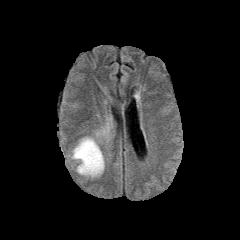
FLAIR MR.
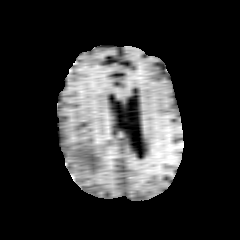
Same slice, T1-weighted magnetic resonance.
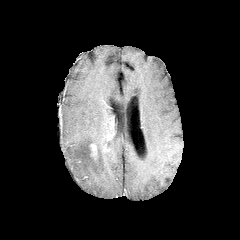
Same slice, post-contrast T1-weighted MRI.
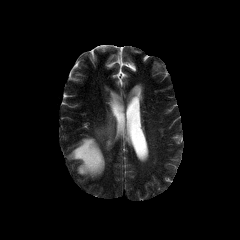
Same slice, T2-weighted magnetic resonance.
edema: rect(69, 136, 104, 178); rect(96, 128, 113, 141) | enhancing tumor: rect(90, 144, 96, 155) | non-enhancing tumor core: rect(89, 146, 97, 159)